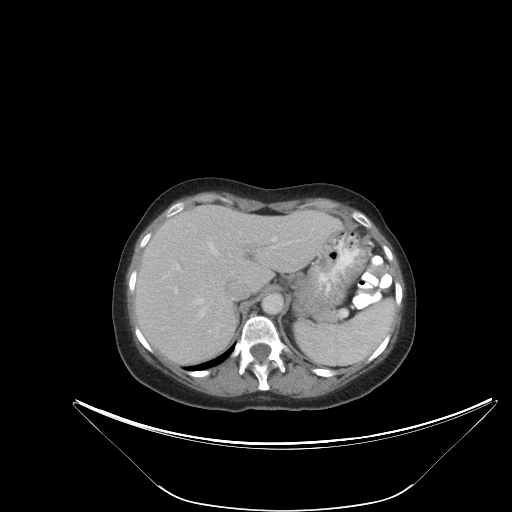 CT image | Liver
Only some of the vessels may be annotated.
8 hepatic vessel regions appear at (198, 306, 206, 317), (196, 295, 202, 303), (174, 288, 177, 292), (273, 238, 274, 240), (279, 240, 299, 245), (177, 266, 179, 269), (210, 244, 215, 252), (271, 245, 278, 248).